Computed tomography.
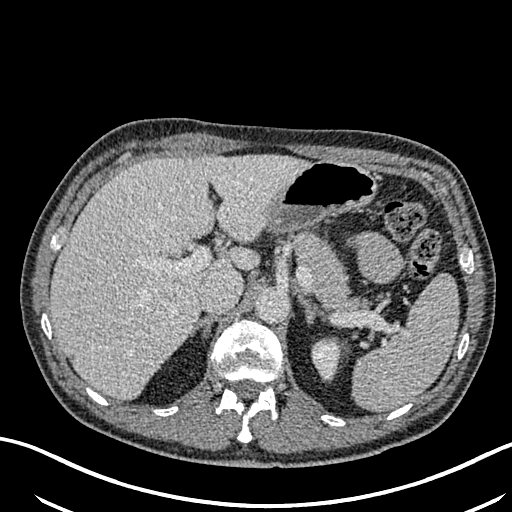

<segmentation>
  <liver>box(50, 155, 308, 399)</liver>
  <kidney>box(313, 343, 337, 376)</kidney>
</segmentation>